Field of view 240x240 mm. Slice 50 of 155. Brain.
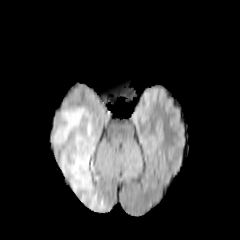
FLAIR MR image.
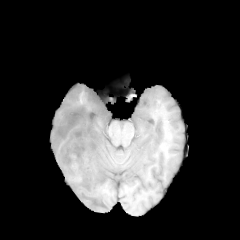
T1-weighted MR.
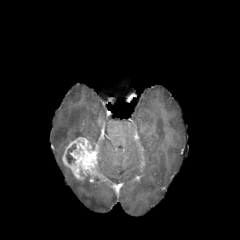
Post-contrast T1-weighted MR image.
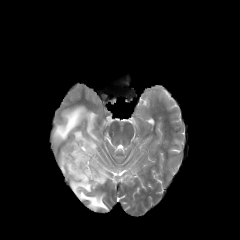
Same slice, T2-weighted MR.
Enhancing tumor: bounding box box(62, 137, 100, 182).
Non-enhancing tumor core: bounding box box(66, 143, 76, 165).
Edema: bounding box box(75, 130, 89, 139); box(52, 106, 107, 210).